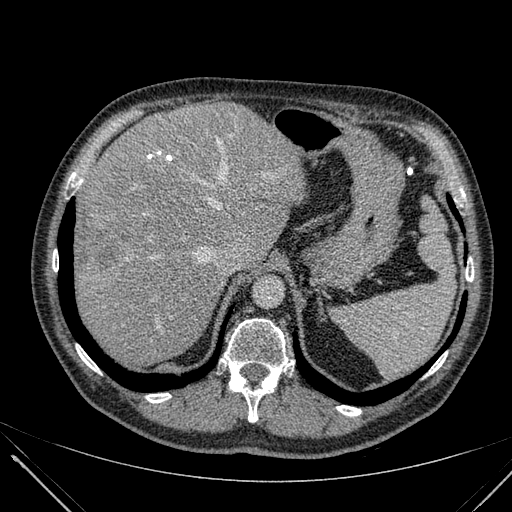 512x512 px; CT
<segmentation>
  <liver_lesion>x1=116 y1=226 x2=126 y2=237, x1=97 y1=240 x2=118 y2=269</liver_lesion>
  <liver>x1=74 y1=103 x2=305 y2=367</liver>
</segmentation>